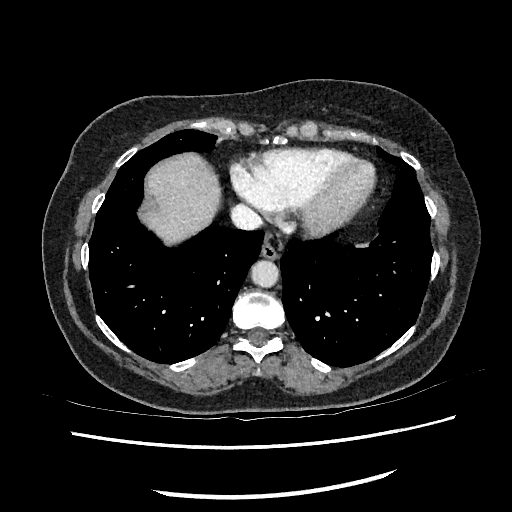
Abdomen. CT image.

liver: {"x1": 147, "y1": 155, "x2": 219, "y2": 244}